240x240 px; Brain; Slice index 92
FLAIR magnetic resonance.
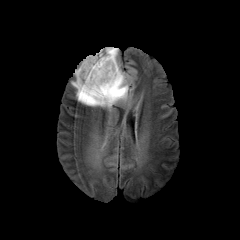
T1-weighted MR image.
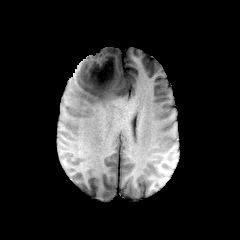
Post-contrast T1-weighted MRI.
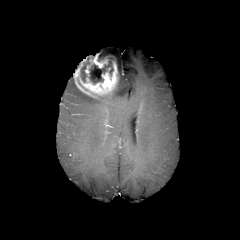
T2-weighted magnetic resonance.
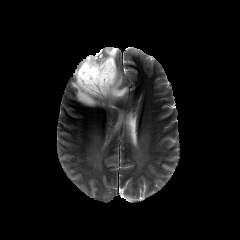
The edema lies within l=71, t=47, r=132, b=109. 2 non-enhancing tumor core regions are bounded by l=80, t=54, r=116, b=84; l=112, t=66, r=120, b=94. 2 enhancing tumor regions are bounded by l=74, t=58, r=118, b=97; l=89, t=54, r=107, b=67.